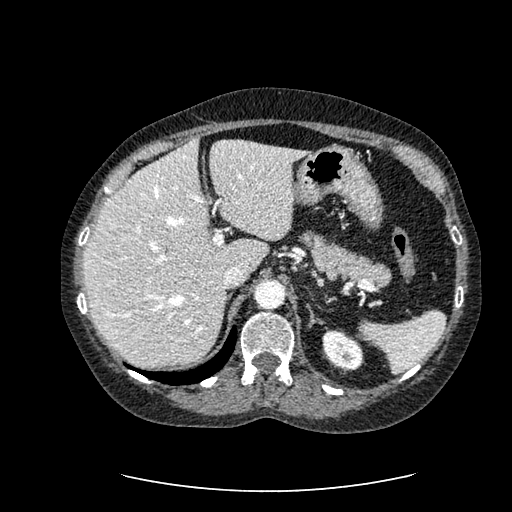
512x512 px | Liver | CT image
Liver at <bbox>208, 140, 312, 240</bbox>, <bbox>84, 137, 268, 366</bbox>.
Kidney at <bbox>323, 331, 361, 369</bbox>.